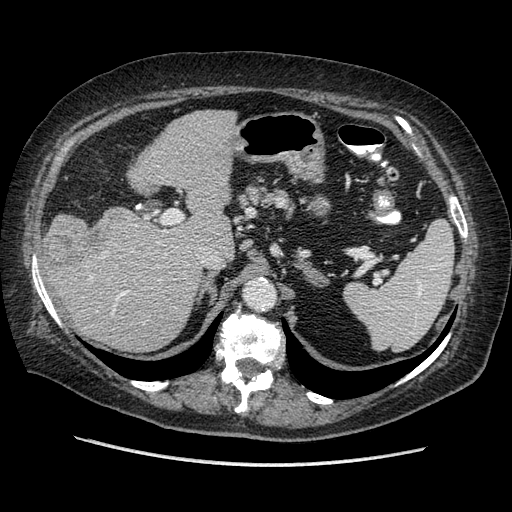

CT slice. Liver. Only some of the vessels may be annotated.
The liver tumor lies within region(49, 216, 120, 267).